Field of view 240x240 mm. Brain. Slice 80 of 155.
FLAIR magnetic resonance.
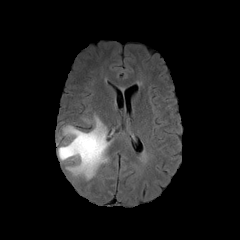
T1-weighted MR image.
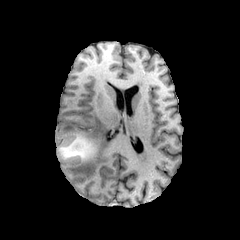
Post-contrast T1-weighted MR.
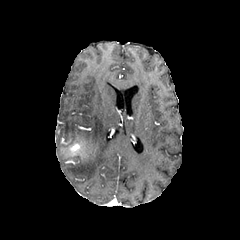
T2-weighted MR.
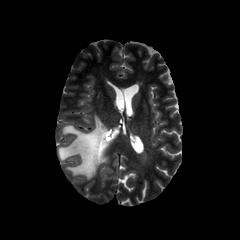
<segmentation>
  <non-enhancing_tumor_core>62, 139, 92, 157</non-enhancing_tumor_core>
  <edema>61, 115, 110, 179; 58, 146, 80, 160</edema>
</segmentation>